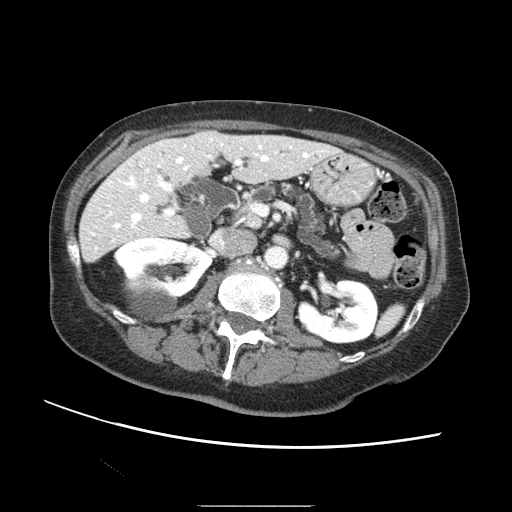

Computed tomography. Abdomen. 512x512 px.
The pancreas is bounded by (left=234, top=185, right=340, bottom=259).